Field of view 353 mm wide, 1.50 mm slice spacing; Slice 191 of 422; CT scan slice; Image size 512x512 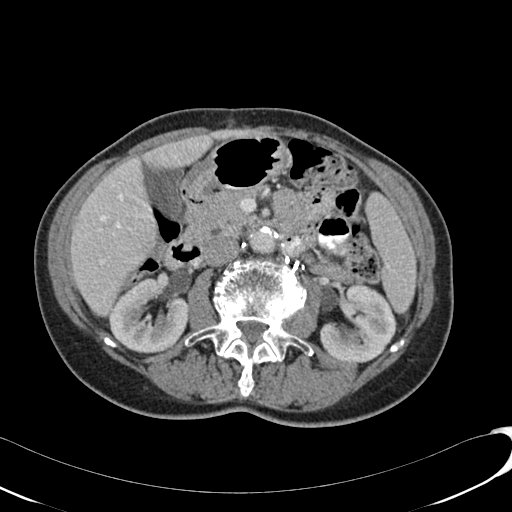
{
  "hepatic_lesion": [
    "(148, 161, 162, 168)"
  ],
  "kidney": [
    "(321, 285, 395, 362)",
    "(110, 279, 188, 351)"
  ],
  "liver": [
    "(72, 156, 156, 315)",
    "(143, 129, 266, 168)"
  ]
}